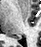
Medial temporal lobe. Magnetic resonance.
posterior_hippocampus:
  - x1=15, y1=36, x2=21, y2=39